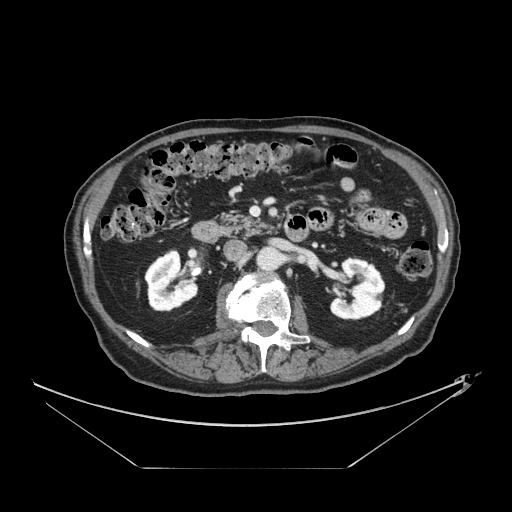
CT slice, Abdomen
The pancreas is at (216,214,265,236).